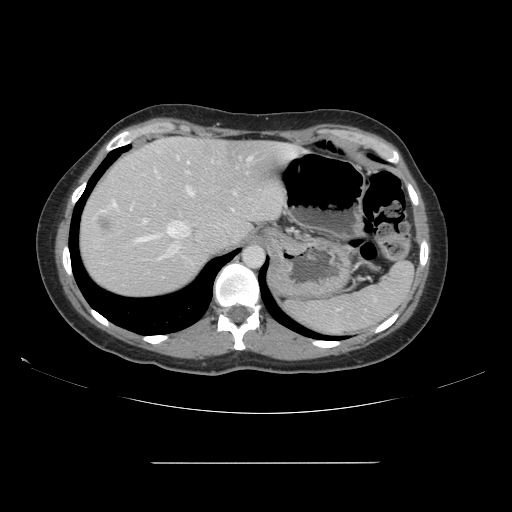
Computed tomography.

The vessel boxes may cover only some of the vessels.
<segmentation>
  <hepatic_vessel>x1=248 y1=157 x2=251 y2=160, x1=246 y1=172 x2=247 y2=173, x1=166 y1=221 x2=189 y2=238, x1=186 y1=171 x2=189 y2=173, x1=232 y1=209 x2=233 y2=210, x1=177 y1=156 x2=178 y2=159, x1=143 y1=218 x2=147 y2=223, x1=166 y1=243 x2=180 y2=255, x1=158 y1=255 x2=166 y2=259, x1=212 y1=160 x2=213 y2=162, x1=134 y1=235 x2=159 y2=242, x1=187 y1=161 x2=188 y2=163, x1=101 y1=199 x2=116 y2=211, x1=187 y1=187 x2=193 y2=195, x1=233 y1=192 x2=235 y2=194</hepatic_vessel>
  <liver_tumor>x1=97 y1=217 x2=112 y2=231</liver_tumor>
</segmentation>